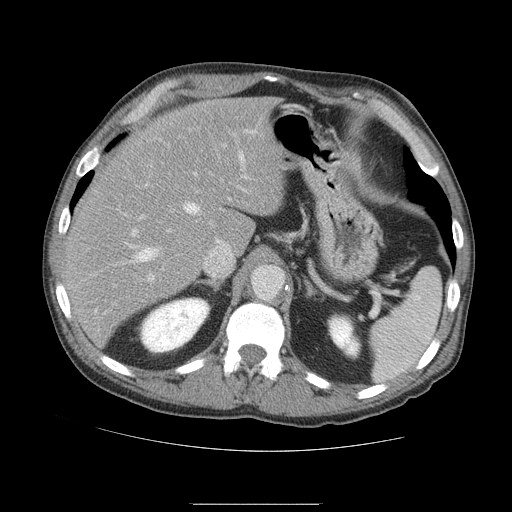
CT scan slice. Liver. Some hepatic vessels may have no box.
Largest 15 of 16 hepatic vessel regions at [239,152,244,169], [139,215,143,218], [95,309,96,312], [148,274,153,280], [239,187,243,189], [126,243,137,247], [184,203,198,213], [193,172,196,174], [241,175,248,178], [216,239,218,241], [222,144,225,146], [245,129,257,133], [131,248,157,262], [233,134,235,135], [132,229,136,234].
Liver tumor at [90,189,105,200].